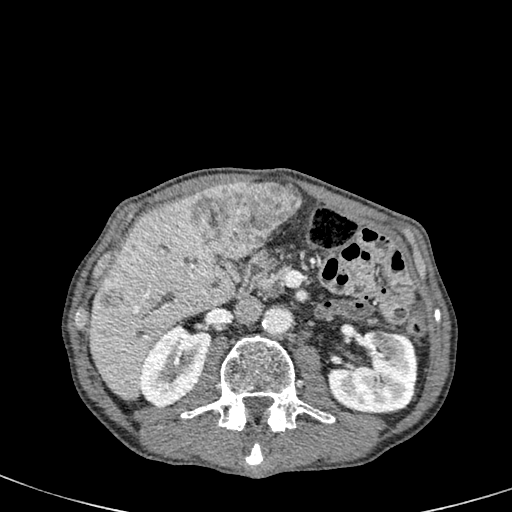
CT image; Abdomen

2 liver lesion regions are located at (101,290,123,307), (194,182,300,258). 2 liver regions are bounded by (89,196,234,399), (283,185,299,195). 2 kidney regions are located at (139,326,210,406), (329,327,416,412).